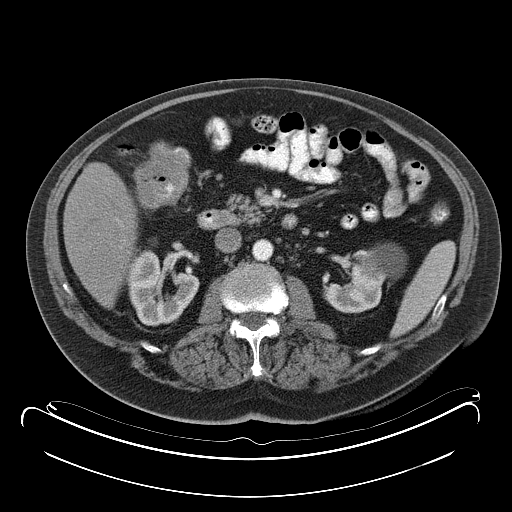 Computed tomography; 512x512 px

Colon tumor: [135, 143, 187, 207].